FLAIR MR image.
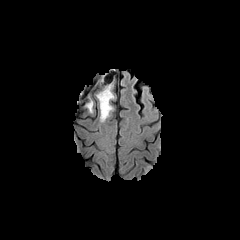
T1-weighted magnetic resonance.
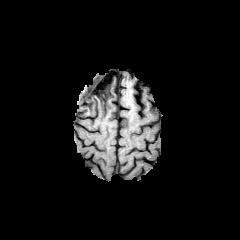
Post-contrast T1-weighted MR image.
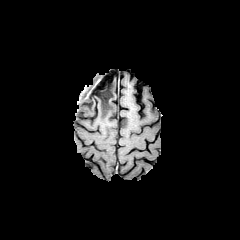
T2-weighted MRI.
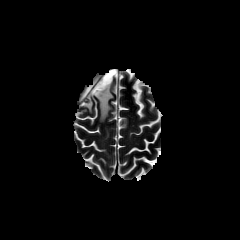
240x240.
Edema: bounding box (x1=86, y1=83, x2=114, y2=119).
Non-enhancing tumor core: bounding box (x1=94, y1=81, x2=110, y2=96), (x1=84, y1=94, x2=92, y2=108).